Computed tomography | Abdomen | Slice 51 of 117 | Field of view 458 mm wide, 2.50 mm slice spacing 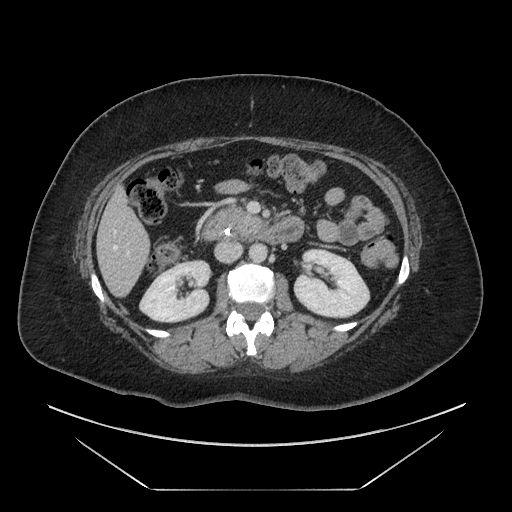
Pancreas: bounding box l=228, t=207, r=261, b=236.
Pancreatic tumor: bounding box l=232, t=222, r=241, b=234.